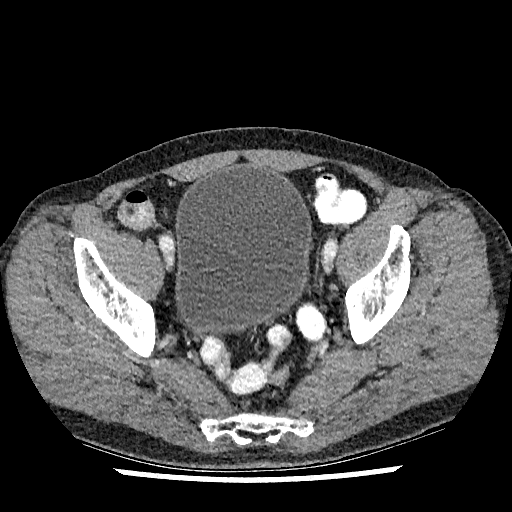
512x512 px. Computed tomography. The urinary bladder is located at <bbox>175, 166, 310, 334</bbox>.